Abdomen; CT slice; Slice index 50

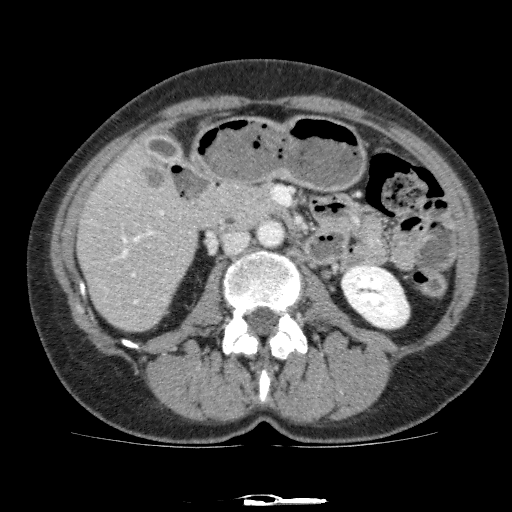 {"liver": ["(left=76, top=140, right=199, bottom=333)"], "kidney": ["(left=342, top=266, right=408, bottom=327)"], "hepatic_lesion": ["(left=138, top=163, right=167, bottom=188)"]}